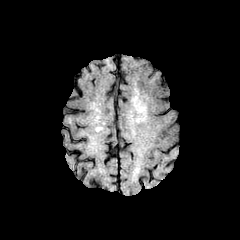
FLAIR MR image.
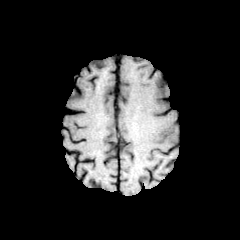
T1-weighted MR image.
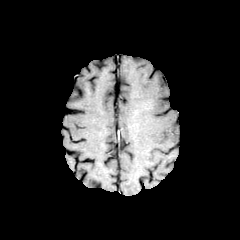
Post-contrast T1-weighted MRI.
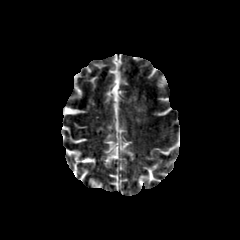
T2-weighted MR.
Head; Image size 240x240
Findings:
• edema: [x1=131, y1=95, x2=145, y2=123]